Head. Field of view 240x240 mm.
FLAIR magnetic resonance.
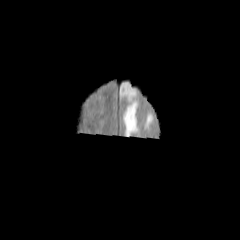
T1-weighted MR.
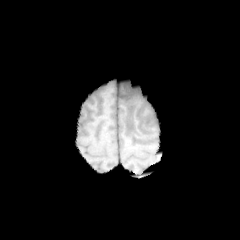
Post-contrast T1-weighted magnetic resonance.
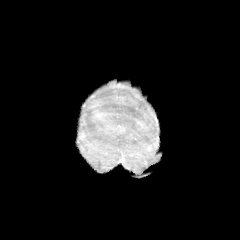
T2-weighted MRI.
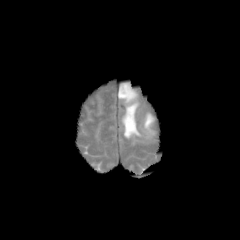
Edema at (144,113,155,129), (118,81,142,138).